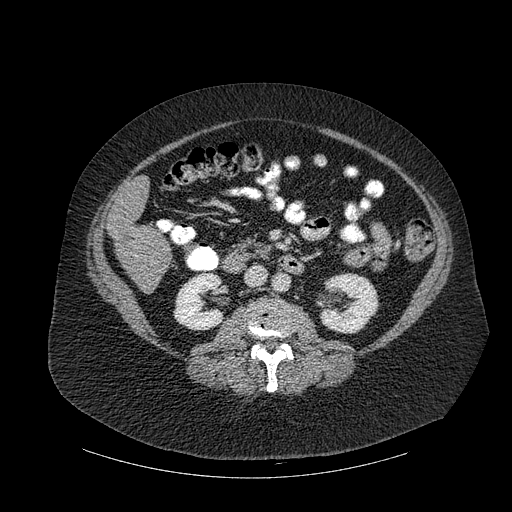
512x512 | Liver | Computed tomography
2 bone regions are located at l=247, t=301, r=296, b=337; l=251, t=344, r=293, b=391. The liver lies within l=108, t=176, r=172, b=293. 2 kidney regions are located at l=321, t=274, r=377, b=332; l=174, t=273, r=222, b=329.